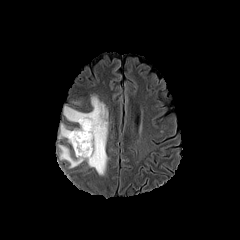
FLAIR MR image.
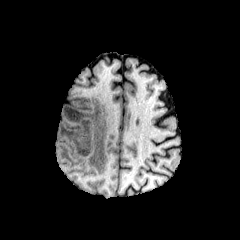
T1-weighted MR image.
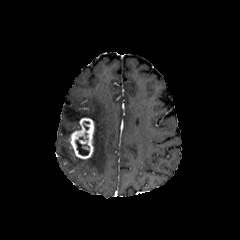
Post-contrast T1-weighted MR image of the same slice.
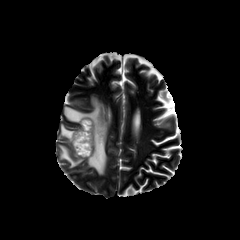
T2-weighted magnetic resonance of the same slice.
Head.
Non-enhancing tumor core: l=76, t=140, r=89, b=155.
Enhancing tumor: l=67, t=118, r=95, b=159.
Edema: l=63, t=96, r=108, b=176; l=58, t=123, r=71, b=139; l=59, t=145, r=84, b=168.